Slice index 560 | Field of view 400 mm wide, 0.80 mm slice spacing | CT scan slice

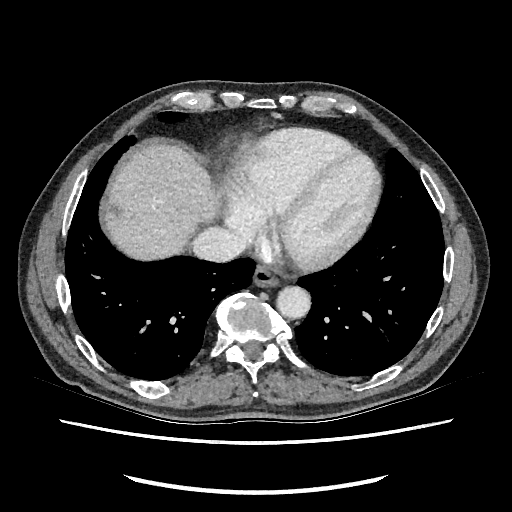
- hepatic lesion: bbox=[112, 205, 120, 215]
- liver: bbox=[106, 145, 221, 259]